Brain | Slice 88 of 155
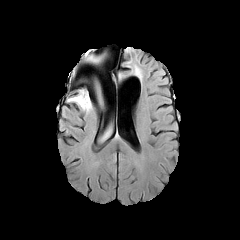
FLAIR magnetic resonance.
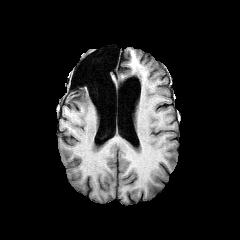
Same slice, T1-weighted magnetic resonance.
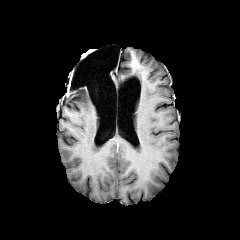
Same slice, post-contrast T1-weighted MR.
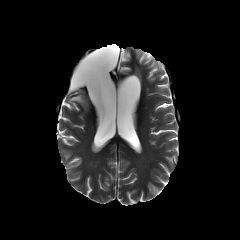
Same slice, T2-weighted magnetic resonance.
edema: 89 56 101 62, 68 90 92 112 | non-enhancing tumor core: 84 54 93 60